FLAIR MR.
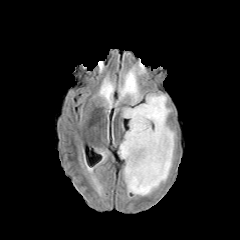
T1-weighted magnetic resonance.
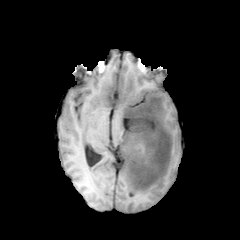
Post-contrast T1-weighted MR image.
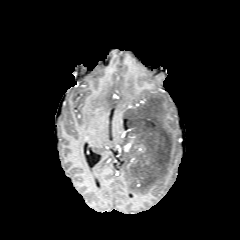
T2-weighted MR image.
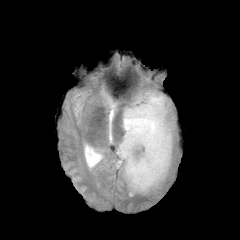
edema: [132,148,146,158], [118,68,175,195], [136,137,145,147], [102,88,112,106] | enhancing tumor: [123,136,135,151] | non-enhancing tumor core: [119,96,171,194]